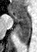
MRI slice.
Anterior hippocampus at <bbox>10, 10, 30, 22</bbox>.
Posterior hippocampus at <bbox>16, 23, 30, 42</bbox>.